240x240 px
FLAIR magnetic resonance.
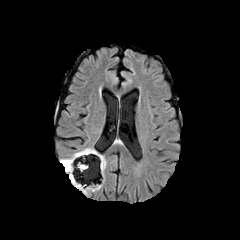
T1-weighted MR image.
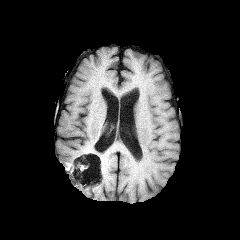
Post-contrast T1-weighted MR.
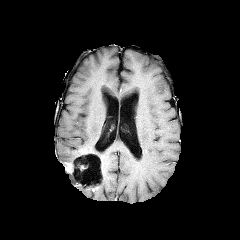
T2-weighted MRI.
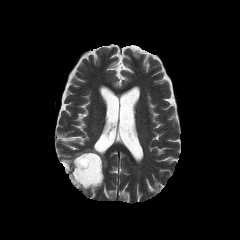
Edema — [61, 148, 83, 183].
Non-enhancing tumor core — [73, 150, 105, 179].
Enhancing tumor — [78, 149, 93, 155].